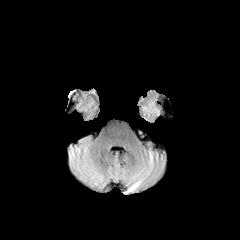
FLAIR MR.
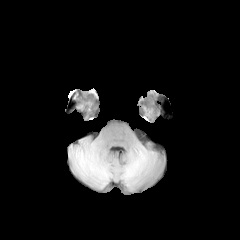
T1-weighted MRI of the same slice.
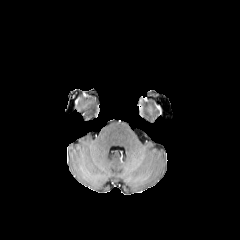
Post-contrast T1-weighted MR image.
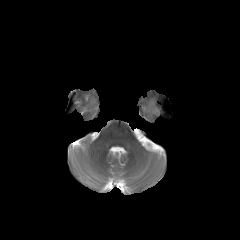
T2-weighted MR of the same slice.
240x240
• edema: (left=142, top=101, right=161, bottom=116)